FLAIR MRI.
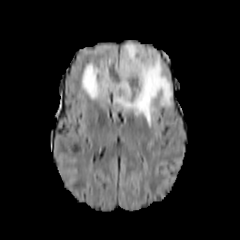
T1-weighted MR image.
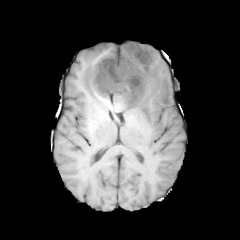
Post-contrast T1-weighted MR.
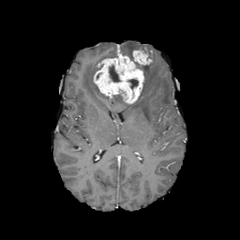
T2-weighted MRI.
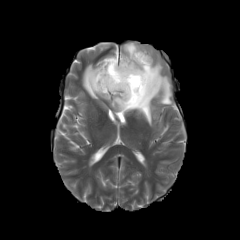
Image size 240x240; Brain
Edema at [121, 42, 152, 61], [82, 58, 173, 123].
Enhancing tumor at [94, 54, 144, 103], [133, 49, 151, 66].
Non-enhancing tumor core at [112, 94, 123, 102], [128, 78, 138, 89], [129, 54, 147, 71], [108, 66, 121, 81].